Slice 88 of 155; Head; 240x240 px
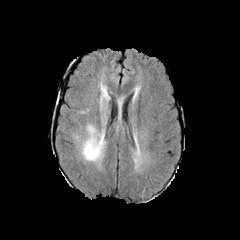
FLAIR MRI.
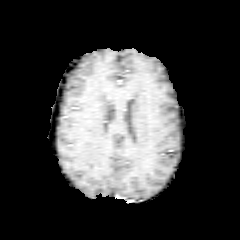
T1-weighted MRI.
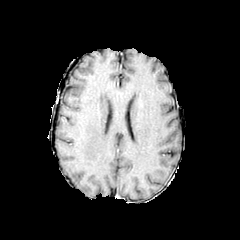
Post-contrast T1-weighted MR.
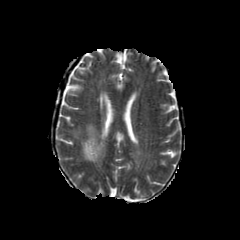
T2-weighted MR.
Annotated regions:
• edema: 81 126 105 160